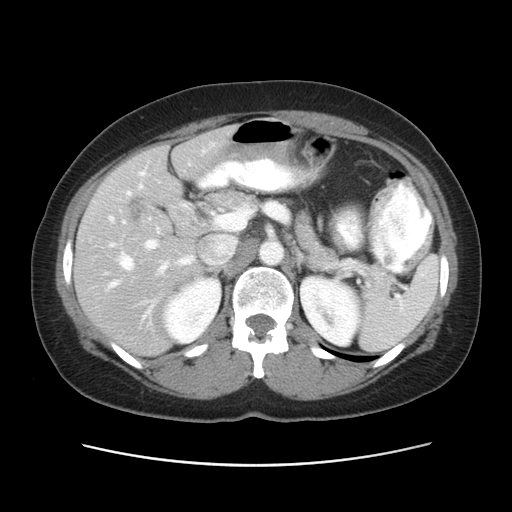 Abdomen; CT image; 512x512 px
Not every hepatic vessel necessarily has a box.
Findings:
• liver tumor: bbox(127, 197, 145, 224)
• hepatic vessel: bbox(127, 192, 130, 194); bbox(139, 185, 141, 188); bbox(158, 262, 168, 273); bbox(145, 240, 156, 248); bbox(202, 150, 204, 152); bbox(178, 256, 189, 264); bbox(139, 172, 145, 175); bbox(107, 281, 118, 288); bbox(122, 221, 125, 222); bbox(120, 253, 132, 269); bbox(111, 243, 115, 246)